Field of view 240x240 mm, Slice 80/155
FLAIR MR.
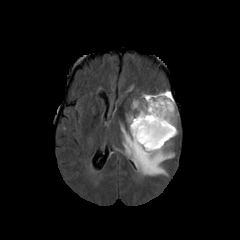
T1-weighted MR image.
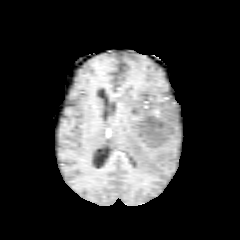
Post-contrast T1-weighted MRI.
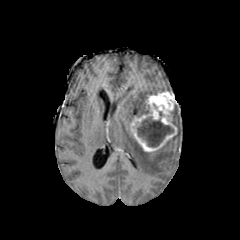
T2-weighted MRI.
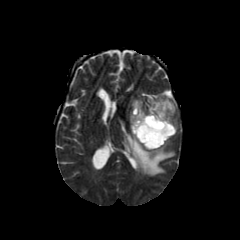
Non-enhancing tumor core: 137, 117, 173, 146.
Enhancing tumor: 130, 90, 177, 152.
Edema: 127, 94, 148, 123; 121, 125, 174, 175.